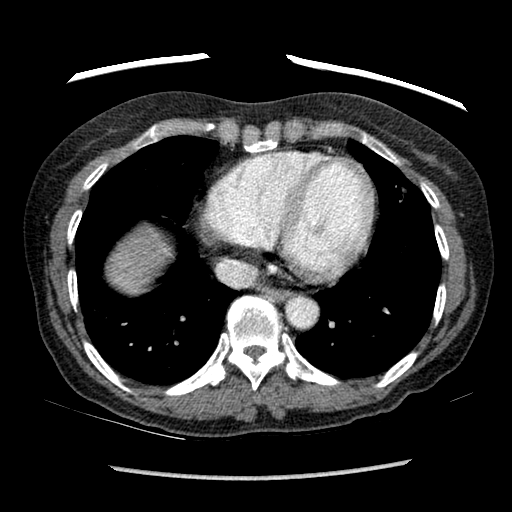

CT slice
The liver is at <box>107,228,171,290</box>.